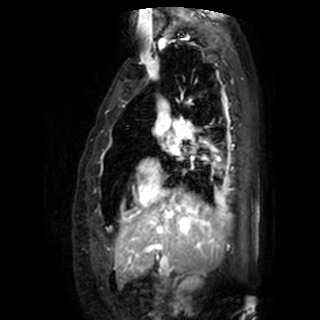

Image size 320x320; Magnetic resonance
The left atrium is bounded by [169, 141, 176, 148].